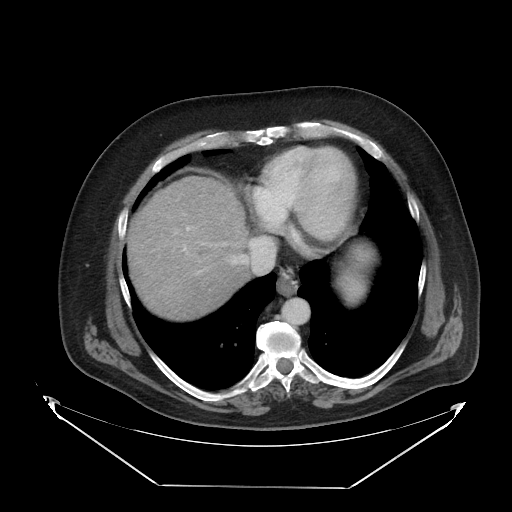

CT, Liver
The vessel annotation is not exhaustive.
Hepatic vessel — left=182, top=243, right=191, bottom=255; left=186, top=226, right=195, bottom=231; left=195, top=268, right=206, bottom=274; left=197, top=241, right=227, bottom=246; left=226, top=237, right=274, bottom=273; left=269, top=169, right=284, bottom=194; left=258, top=205, right=282, bottom=224; left=280, top=203, right=284, bottom=208.